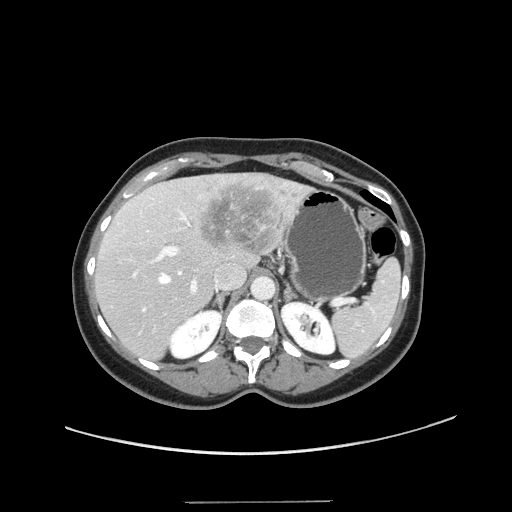 Image size 512x512. CT scan slice.

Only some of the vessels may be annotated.
hepatic vessel: bbox=[214, 265, 244, 288]; bbox=[191, 281, 196, 290]; bbox=[143, 308, 145, 310]; bbox=[179, 271, 180, 273]; bbox=[133, 273, 135, 275]; bbox=[160, 274, 169, 282]; bbox=[156, 246, 177, 259]; bbox=[180, 213, 185, 219] | liver tumor: bbox=[196, 177, 286, 255]